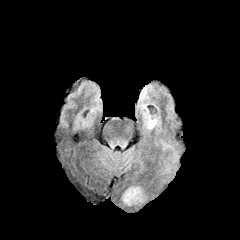
FLAIR MR image.
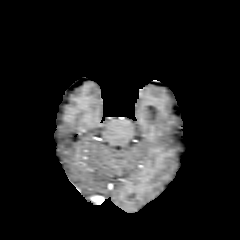
Same slice, T1-weighted MR.
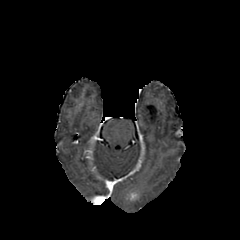
Post-contrast T1-weighted MR.
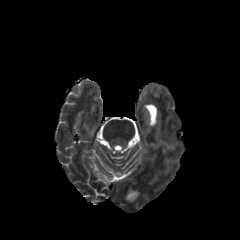
T2-weighted MR image of the same slice.
Brain; Image size 240x240
The enhancing tumor lies within 124:187:141:202.